CT scan slice

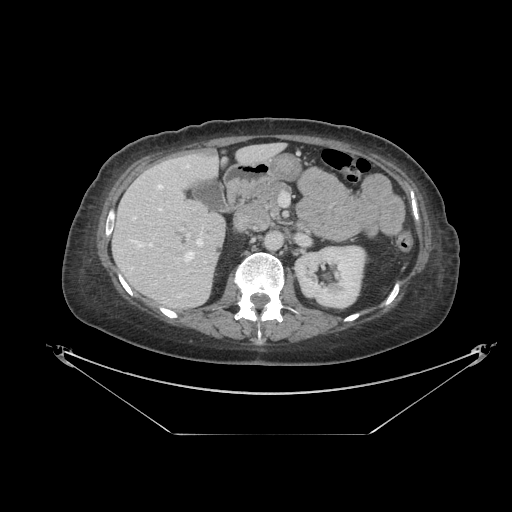

pancreas: [250, 181, 287, 214]